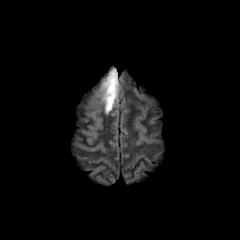
FLAIR MR image.
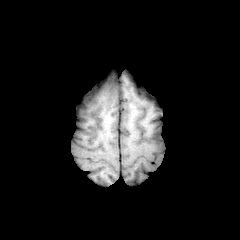
T1-weighted MRI.
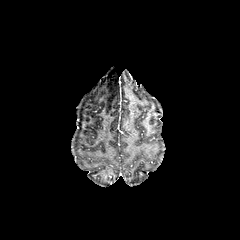
Same slice, post-contrast T1-weighted MR.
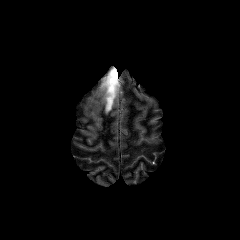
T2-weighted magnetic resonance.
Brain
The edema appears at 101,68,120,113.